FLAIR MRI.
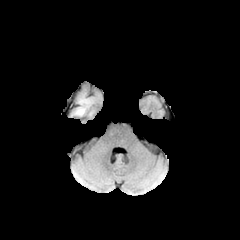
T1-weighted MRI.
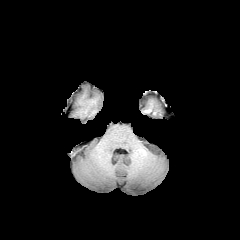
Post-contrast T1-weighted MR image.
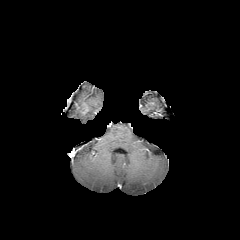
T2-weighted MRI.
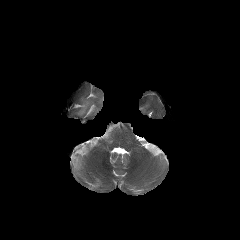
edema:
  - [78, 98, 92, 115]